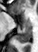
MRI slice. Annotated regions:
• posterior hippocampus: bbox(17, 24, 31, 43)
• anterior hippocampus: bbox(22, 18, 30, 23)